FLAIR MRI.
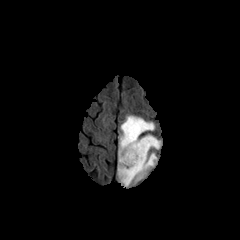
T1-weighted MRI.
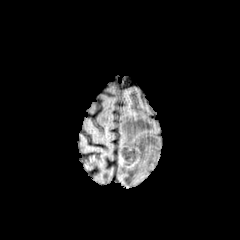
Post-contrast T1-weighted magnetic resonance.
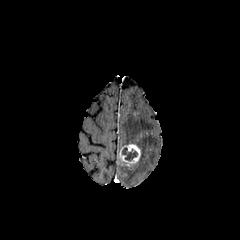
T2-weighted MR image.
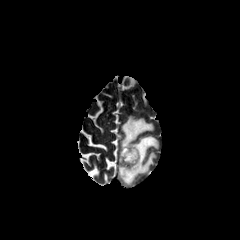
Head
Segmented structures:
* edema: (118, 115, 159, 188)
* non-enhancing tumor core: (124, 151, 137, 161)
* enhancing tumor: (118, 144, 140, 166)